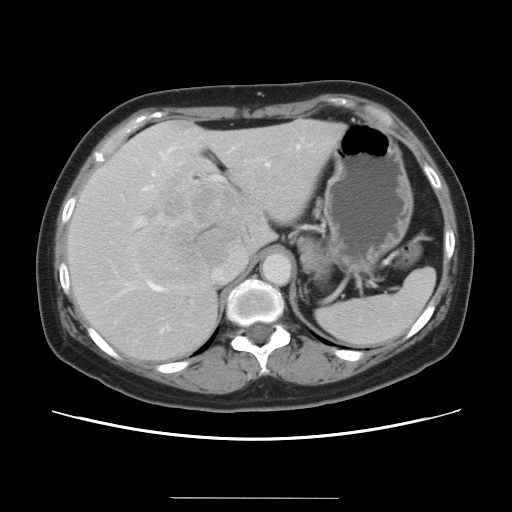

CT image
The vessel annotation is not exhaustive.
{"hepatic_vessel": ["(left=296, top=146, right=299, bottom=149)", "(left=143, top=186, right=152, bottom=190)", "(left=229, top=147, right=234, bottom=152)", "(left=244, top=160, right=247, bottom=162)", "(left=266, top=163, right=268, bottom=166)", "(left=211, top=176, right=220, bottom=180)", "(left=152, top=173, right=153, bottom=175)", "(left=149, top=283, right=161, bottom=290)", "(left=160, top=327, right=168, bottom=333)", "(left=134, top=218, right=145, bottom=226)", "(left=199, top=137, right=202, bottom=139)", "(left=214, top=269, right=217, bottom=272)", "(left=121, top=284, right=132, bottom=294)"], "liver_tumor": ["(left=137, top=175, right=258, bottom=284)"]}